FLAIR magnetic resonance.
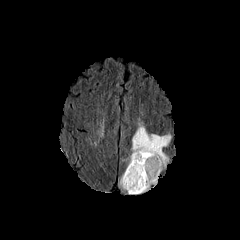
T1-weighted MRI.
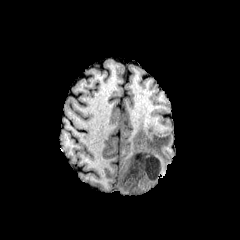
Post-contrast T1-weighted MR image.
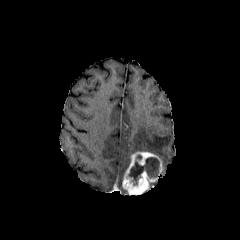
T2-weighted magnetic resonance.
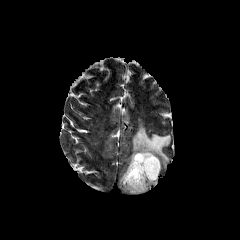
Brain
non-enhancing tumor core: (127, 157, 159, 186) | enhancing tumor: (122, 151, 161, 194) | edema: (131, 118, 171, 169)